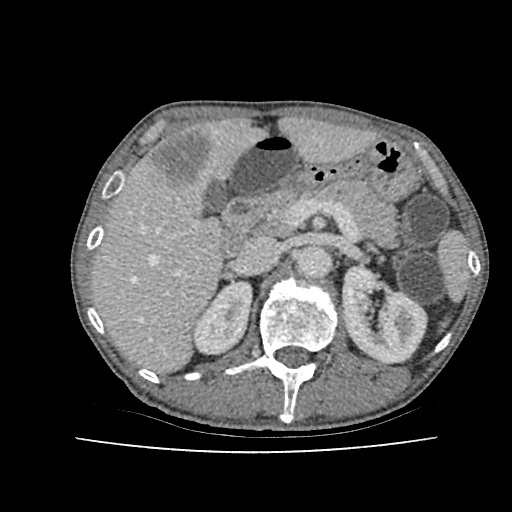

CT scan slice, Abdomen
2 kidney regions appear at [x1=195, y1=282, x2=251, y2=353], [x1=343, y1=267, x2=425, y2=362]. The hepatic lesion is at [x1=151, y1=131, x2=214, y2=185]. 2 liver regions are located at [x1=93, y1=120, x2=260, y2=369], [x1=282, y1=119, x2=370, y2=161].